Slice index 108, Field of view 240x240 mm, Image size 240x240
FLAIR MR image.
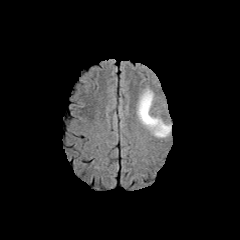
T1-weighted MR image.
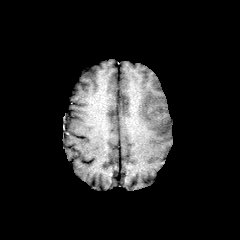
Post-contrast T1-weighted MR.
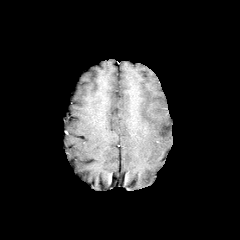
T2-weighted MR image.
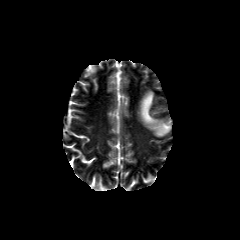
Edema: <bbox>137, 88, 171, 138</bbox>.